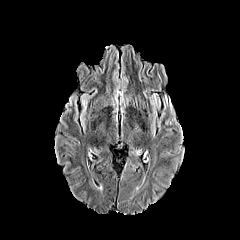
FLAIR MR.
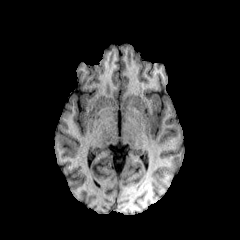
T1-weighted MR.
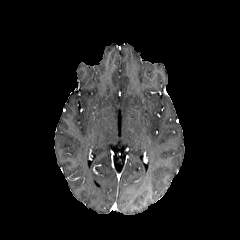
Same slice, post-contrast T1-weighted MR.
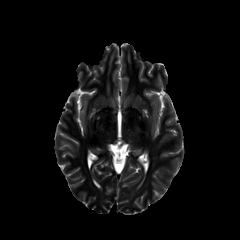
T2-weighted magnetic resonance.
240x240 px
edema: [x1=163, y1=96, x2=175, y2=118], [x1=150, y1=94, x2=160, y2=137]